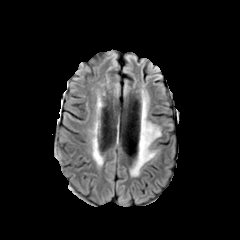
FLAIR MR image.
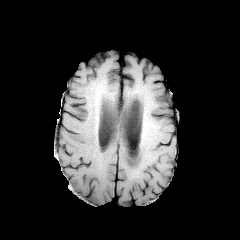
T1-weighted MRI of the same slice.
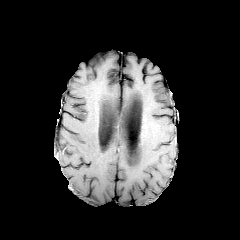
Post-contrast T1-weighted MR image.
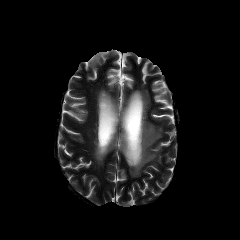
Same slice, T2-weighted MR image.
240x240
Edema at left=132, top=91, right=161, bottom=175.